Computed tomography, Abdomen, Slice 158/165 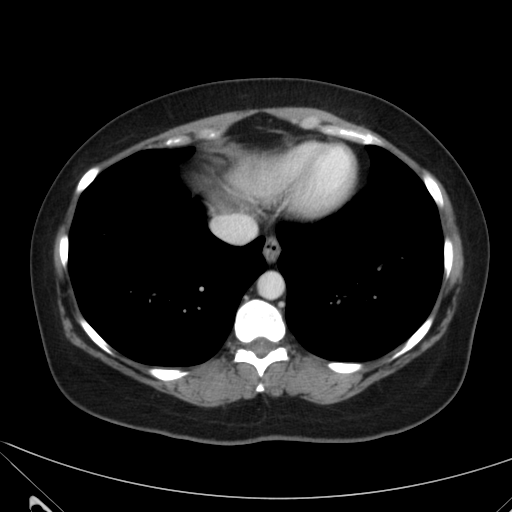 Liver = 230 159 287 201.